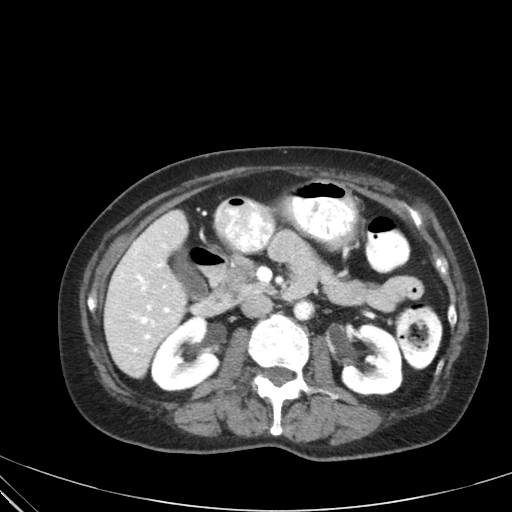

CT scan slice
pancreatic tumor: <box>242,274,257,284</box> | pancreas: <box>226,255,260,295</box>